Brain
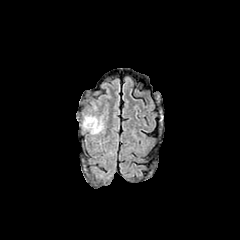
FLAIR MR image.
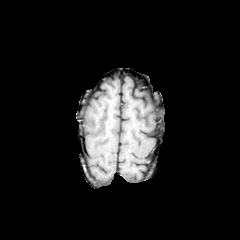
T1-weighted magnetic resonance.
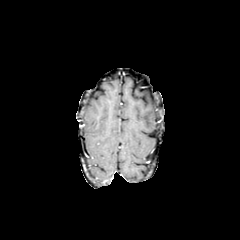
Post-contrast T1-weighted magnetic resonance of the same slice.
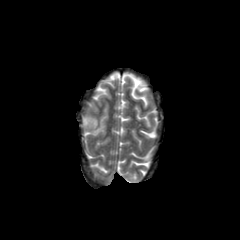
Same slice, T2-weighted magnetic resonance.
The edema lies within x1=84 y1=117 x2=100 y2=132.